Slice index 8 | CT scan slice 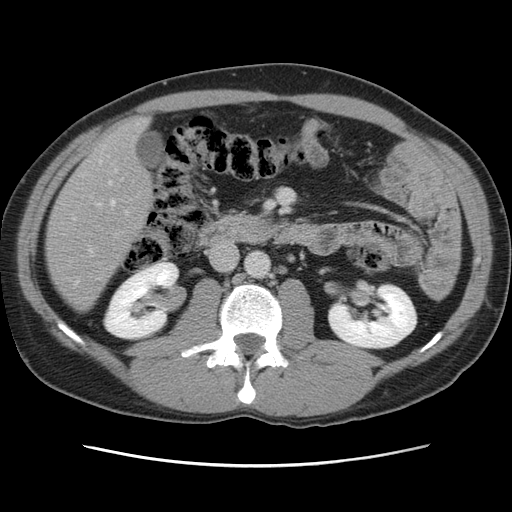 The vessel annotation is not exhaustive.
* hepatic vessel: bbox(110, 181, 111, 184); bbox(137, 122, 139, 131); bbox(97, 203, 101, 206); bbox(115, 234, 116, 235); bbox(111, 200, 114, 205); bbox(125, 211, 128, 215); bbox(89, 249, 92, 254); bbox(100, 160, 101, 163); bbox(75, 277, 78, 286); bbox(73, 218, 75, 219)